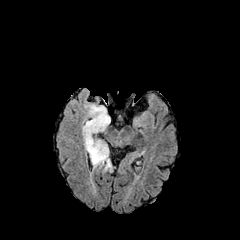
FLAIR magnetic resonance.
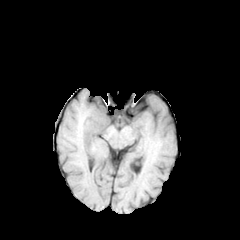
T1-weighted MR image of the same slice.
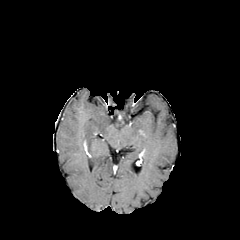
Post-contrast T1-weighted magnetic resonance of the same slice.
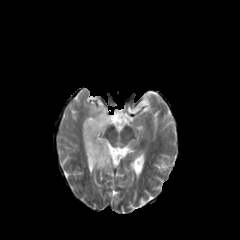
Same slice, T2-weighted MR image.
Image size 240x240
Edema: bounding box [x1=82, y1=102, x2=111, y2=172].